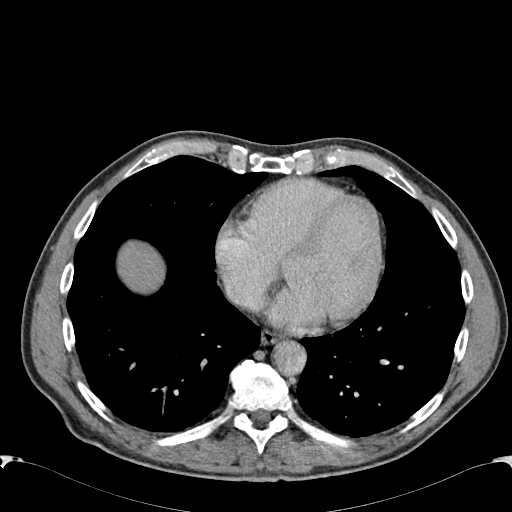
CT scan slice; Liver

Liver — region(119, 243, 163, 290).